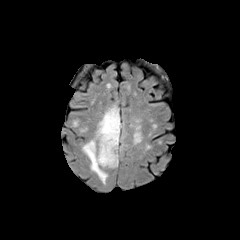
FLAIR MRI.
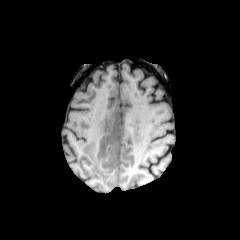
T1-weighted MR image.
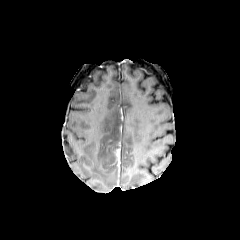
Post-contrast T1-weighted MRI.
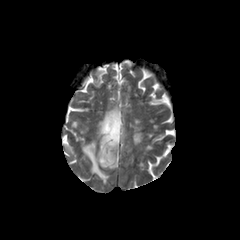
T2-weighted MR of the same slice.
- edema: 82 105 123 184, 121 128 125 147
- non-enhancing tumor core: 109 142 119 167
- enhancing tumor: 115 143 120 169